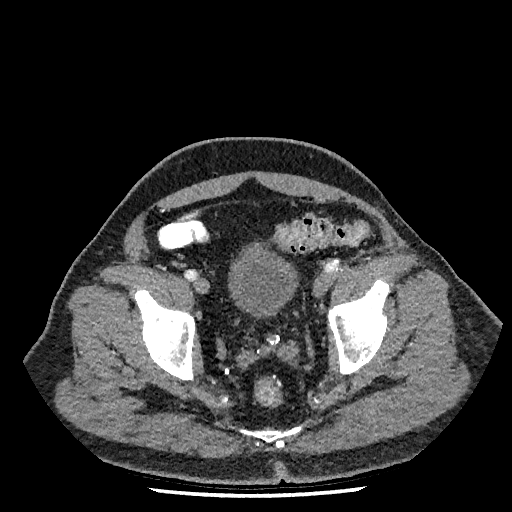
Lower abdomen, CT scan slice

urinary bladder: x1=227, y1=238, x2=299, y2=319